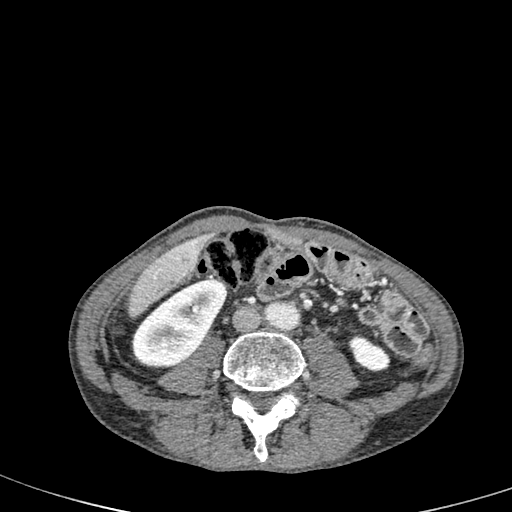 CT scan slice
<segmentation>
  <kidney>[x1=133, y1=280, x2=224, y2=365], [x1=350, y1=337, x2=388, y2=369]</kidney>
  <liver>[x1=126, y1=234, x2=211, y2=317]</liver>
</segmentation>